Slice 44 of 154; Image size 512x512; CT image 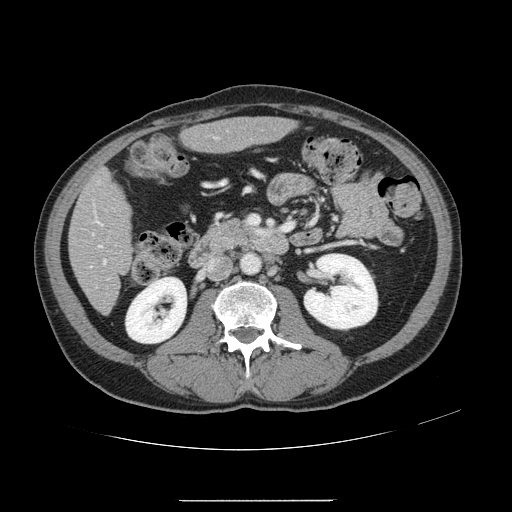
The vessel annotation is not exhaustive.
Hepatic vessel at x1=214, y1=137, x2=218, y2=138; x1=103, y1=259, x2=105, y2=264; x1=93, y1=207, x2=102, y2=225; x1=98, y1=181, x2=99, y2=184; x1=89, y1=266, x2=91, y2=267; x1=98, y1=245, x2=102, y2=247.